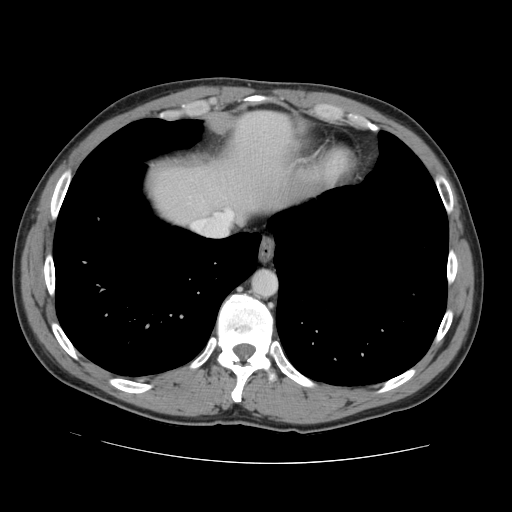 Liver; CT scan slice

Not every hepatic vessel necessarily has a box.
Findings:
• hepatic vessel: (215, 213, 218, 214)